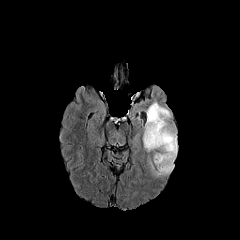
FLAIR MRI.
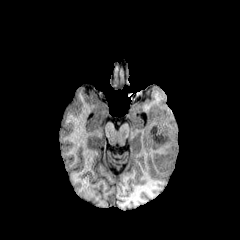
T1-weighted MR image.
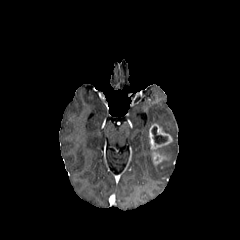
Same slice, post-contrast T1-weighted MR image.
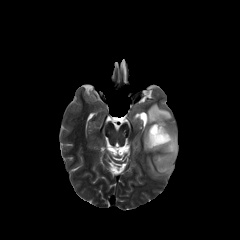
T2-weighted MRI.
240x240 px
- edema: region(141, 103, 177, 175)
- enhancing tumor: region(147, 123, 171, 165)
- non-enhancing tumor core: region(154, 135, 168, 144)